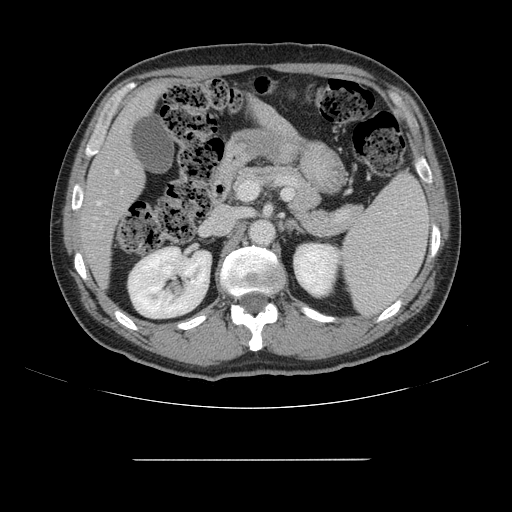

Abdomen; CT scan slice
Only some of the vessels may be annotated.
4 hepatic vessel regions appear at left=98, top=202, right=99, bottom=205; left=121, top=191, right=122, bottom=193; left=106, top=212, right=107, bottom=213; left=116, top=170, right=117, bottom=173.